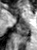

MR

Segmented structures:
* posterior hippocampus: l=17, t=24, r=28, b=36